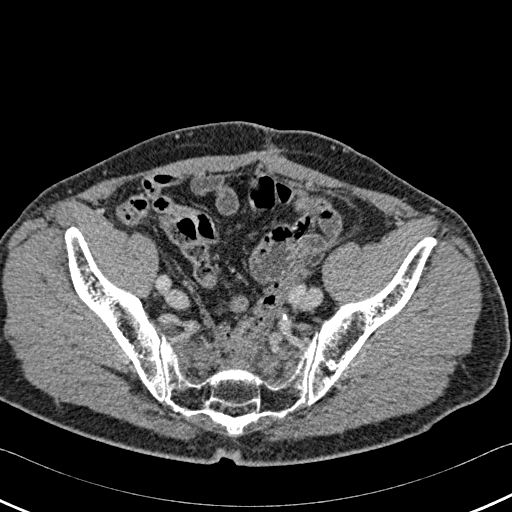
CT slice

bone: (left=65, top=227, right=435, bottom=433)